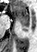

MRI. Hippocampus.
anterior hippocampus: x1=13 y1=6 x2=29 y2=22 | posterior hippocampus: x1=23 y1=28 x2=27 y2=30, x1=21 y1=23 x2=29 y2=26